Liver, 512x512 px, Computed tomography
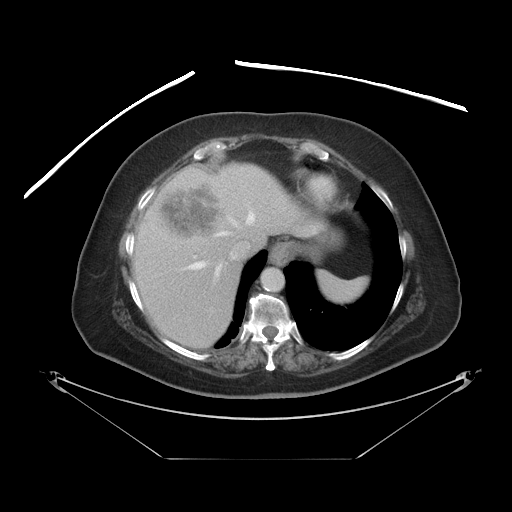 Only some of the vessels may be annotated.
The liver tumor is bounded by <box>155,181,225,243</box>. 5 hepatic vessel regions are bounded by <box>230,243,249,257</box>, <box>185,261,205,269</box>, <box>220,231,234,235</box>, <box>214,264,221,276</box>, <box>228,211,258,229</box>.